FLAIR MRI.
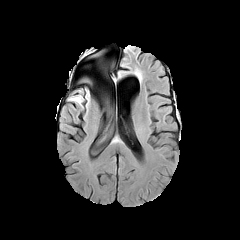
T1-weighted MR.
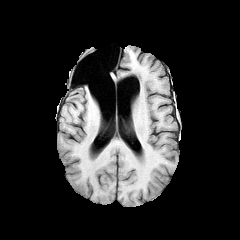
Post-contrast T1-weighted magnetic resonance.
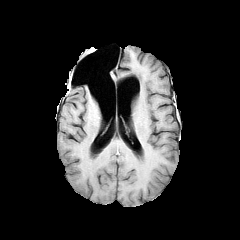
T2-weighted MR.
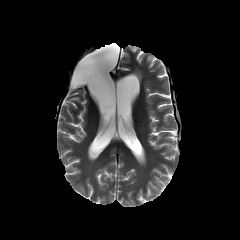
240x240; Brain
Edema at rect(68, 89, 90, 107).